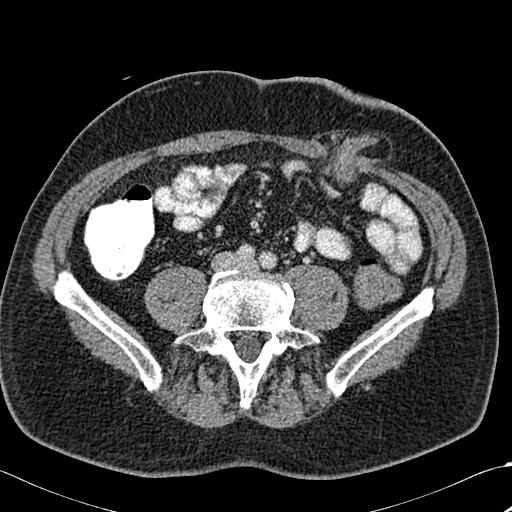
Computed tomography
{
  "bone": [
    "left=326, top=288, right=433, bottom=395",
    "left=176, top=269, right=315, bottom=407",
    "left=54, top=272, right=161, bottom=390"
  ]
}